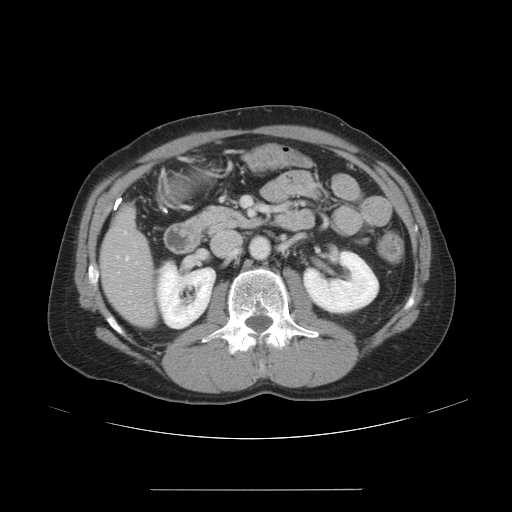 Liver. CT scan slice. 512x512 px.
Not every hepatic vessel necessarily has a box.
{
  "hepatic_vessel": [
    "[129, 291, 130, 293]",
    "[126, 256, 128, 259]"
  ]
}